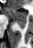

MR image, Medial temporal lobe

Anterior hippocampus — (5,7,26,21).
Posterior hippocampus — (17,22,26,28).